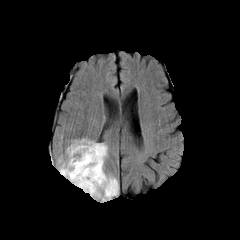
FLAIR MRI.
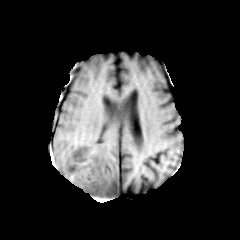
Same slice, T1-weighted MRI.
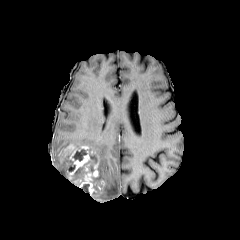
Post-contrast T1-weighted magnetic resonance of the same slice.
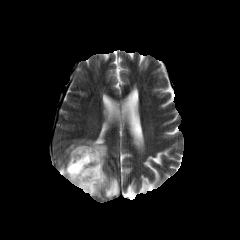
T2-weighted MRI.
Head
Findings:
* non-enhancing tumor core: (x1=74, y1=167, x2=83, y2=179), (x1=68, y1=161, x2=74, y2=171), (x1=72, y1=148, x2=87, y2=160), (x1=93, y1=174, x2=103, y2=195)
* edema: (x1=71, y1=139, x2=118, y2=199), (x1=59, y1=147, x2=71, y2=177), (x1=70, y1=172, x2=81, y2=185)
* enhancing tumor: (x1=67, y1=146, x2=99, y2=195)